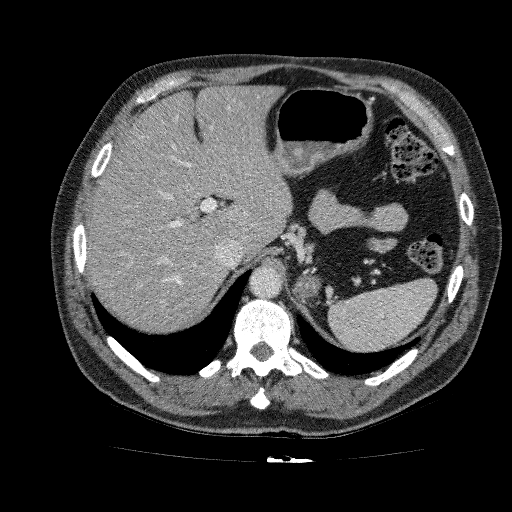
512x512; CT slice

Liver = (left=87, top=85, right=292, bottom=333).